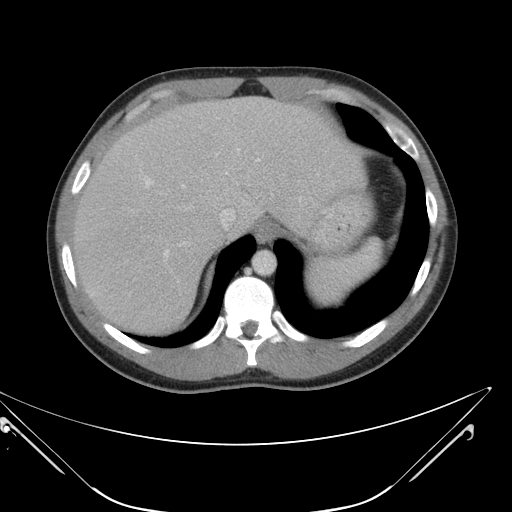
CT scan slice

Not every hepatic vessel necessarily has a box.
Hepatic vessel — left=219, top=209, right=234, bottom=229; left=182, top=185, right=184, bottom=187; left=256, top=159, right=258, bottom=161; left=237, top=149, right=239, bottom=150; left=164, top=251, right=168, bottom=256; left=143, top=176, right=152, bottom=187.